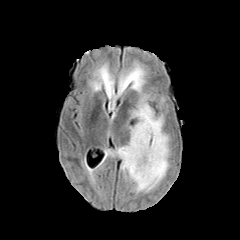
FLAIR MR image.
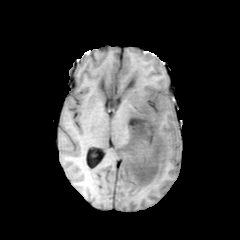
Same slice, T1-weighted MR image.
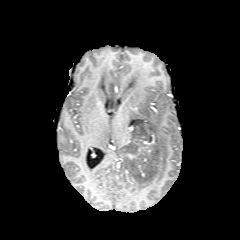
Same slice, post-contrast T1-weighted magnetic resonance.
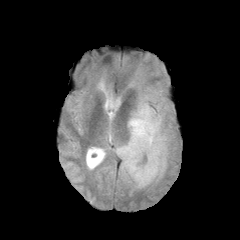
Same slice, T2-weighted MR image.
Image size 240x240; Brain
3 edema regions are located at (left=136, top=152, right=149, bottom=165), (left=114, top=63, right=172, bottom=192), (left=102, top=72, right=116, bottom=108). The non-enhancing tumor core lies within (left=122, top=104, right=165, bottom=188).